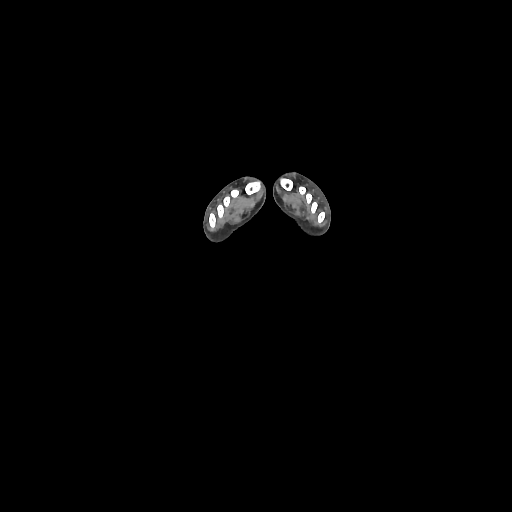
CT scan slice.
Annotated regions:
• bone: (x1=209, y1=213, x2=215, y2=228), (x1=299, y1=187, x2=317, y2=213), (x1=245, y1=181, x2=260, y2=194), (x1=217, y1=190, x2=238, y2=217), (x1=280, y1=178, x2=292, y2=190), (x1=318, y1=212, x2=324, y2=222)